Slice index 60
FLAIR MR.
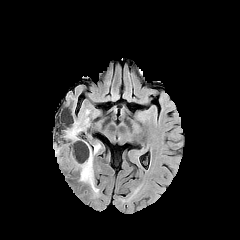
T1-weighted MR.
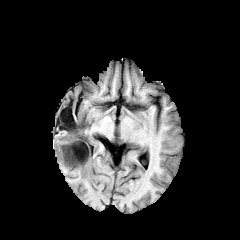
Post-contrast T1-weighted MRI.
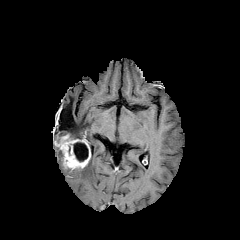
T2-weighted magnetic resonance.
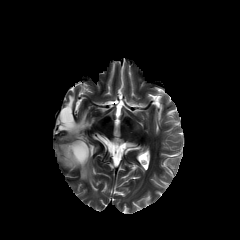
2 edema regions are located at 56,105,91,138; 75,142,100,193. The enhancing tumor is located at 55,134,90,168. The non-enhancing tumor core is located at 54,133,88,162.